FLAIR MR image.
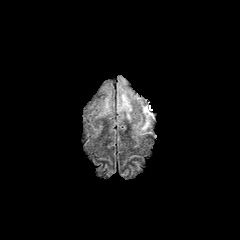
T1-weighted magnetic resonance.
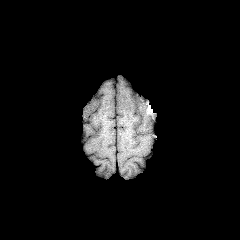
Post-contrast T1-weighted magnetic resonance.
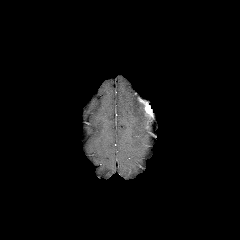
T2-weighted magnetic resonance.
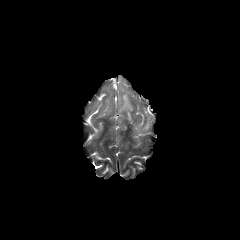
240x240
<segmentation>
  <edema>[x1=136, y1=116, x2=150, y2=130], [x1=99, y1=98, x2=111, y2=115], [x1=116, y1=90, x2=133, y2=120]</edema>
</segmentation>